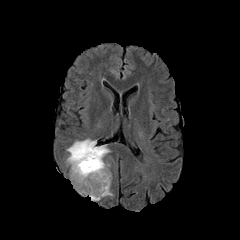
FLAIR MR.
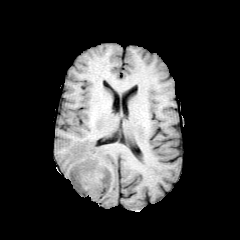
T1-weighted magnetic resonance.
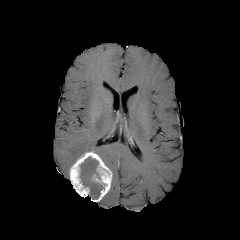
Same slice, post-contrast T1-weighted magnetic resonance.
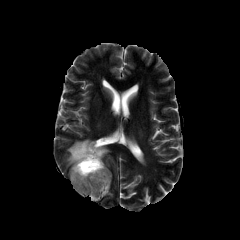
Same slice, T2-weighted MR image.
Head
{"edema": ["66:138:110:166"], "enhancing_tumor": ["69:150:111:201"], "non-enhancing_tumor_core": ["80:157:101:197"]}